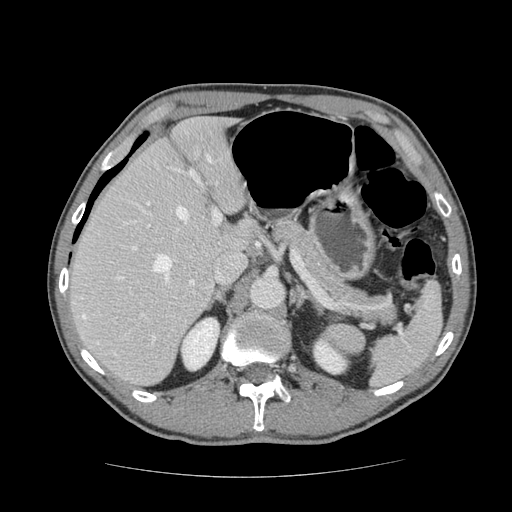
CT slice

pancreas:
  - (269,218,399,327)